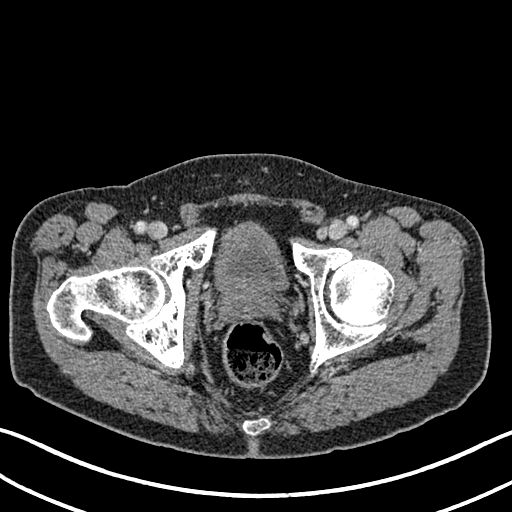

CT image; 512x512
The urinary bladder appears at x1=213, y1=229, x2=288, y2=302.